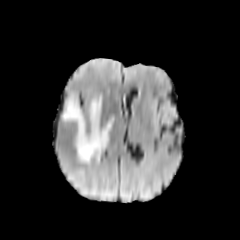
FLAIR MR.
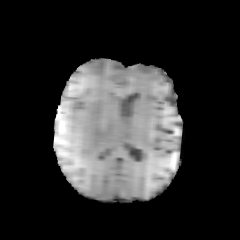
Same slice, T1-weighted magnetic resonance.
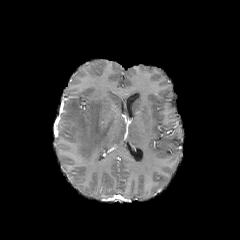
Same slice, post-contrast T1-weighted MR.
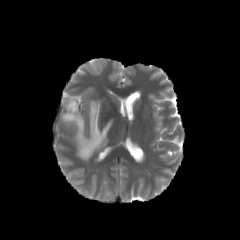
T2-weighted MR.
Brain
The edema is bounded by 63:96:114:164.